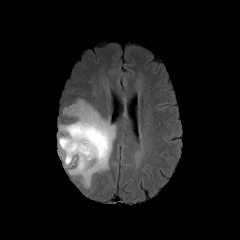
FLAIR MRI.
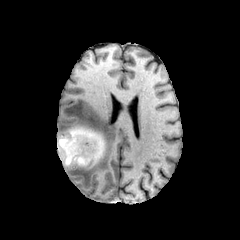
T1-weighted MRI of the same slice.
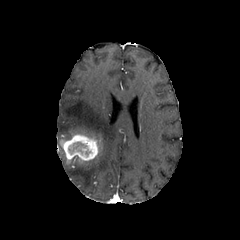
Post-contrast T1-weighted MRI.
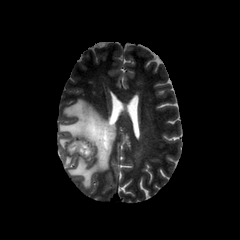
T2-weighted MR image.
Head
The edema is located at bbox=[59, 99, 116, 187]. 2 non-enhancing tumor core regions are located at bbox=[60, 126, 102, 159]; bbox=[67, 141, 92, 157]. The enhancing tumor is bounded by bbox=[63, 135, 97, 160].